Slice 31 of 45 | CT slice | 512x512

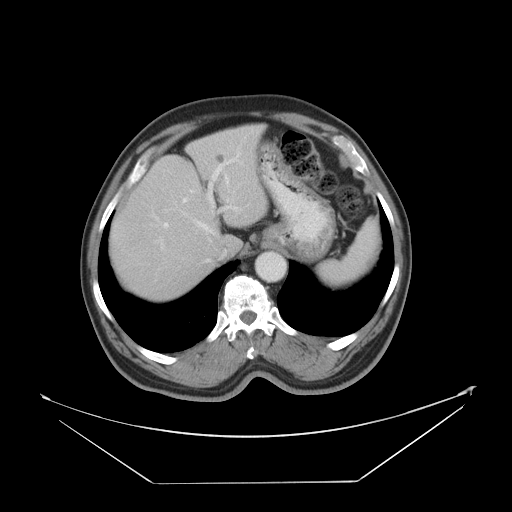
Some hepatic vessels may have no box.
Hepatic vessel — bbox=[225, 175, 228, 184]; bbox=[155, 237, 164, 249]; bbox=[195, 221, 213, 233]; bbox=[207, 142, 243, 207]; bbox=[164, 209, 166, 211]; bbox=[223, 152, 225, 153]; bbox=[212, 211, 214, 213]; bbox=[174, 203, 176, 208]; bbox=[164, 223, 168, 227]; bbox=[183, 198, 187, 202]; bbox=[208, 237, 210, 240]; bbox=[222, 199, 241, 211].